Slice 476/751. CT image. 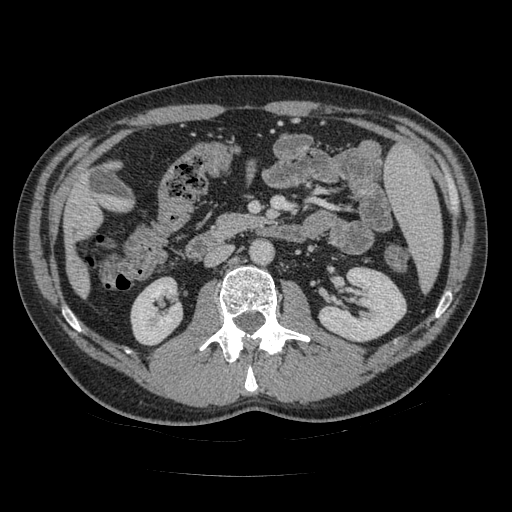

The pancreas is located at (left=216, top=214, right=265, bottom=237).